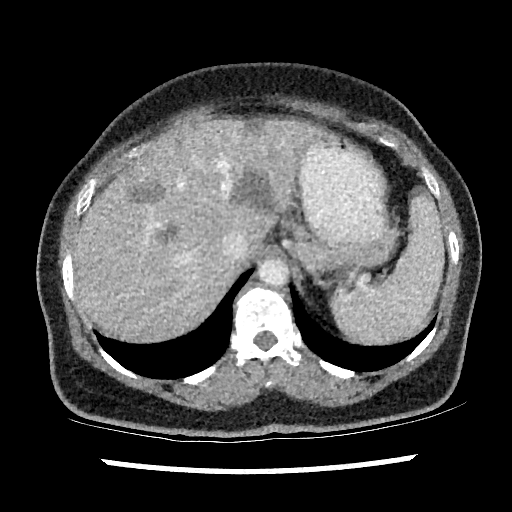 Computed tomography. <segmentation>
  <liver>71,118,320,338</liver>
  <liver_lesion>127,186,163,202; 239,119,263,131; 231,170,275,212; 158,227,175,242</liver_lesion>
</segmentation>